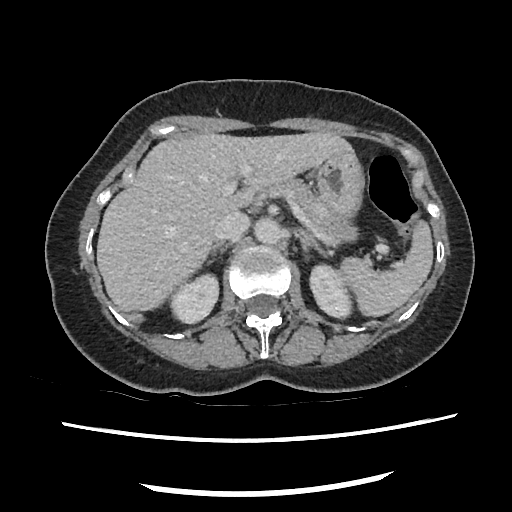
512x512. Computed tomography. The pancreatic tumor is located at [315,204,329,216]. The pancreas is bounded by [266,180,356,237].